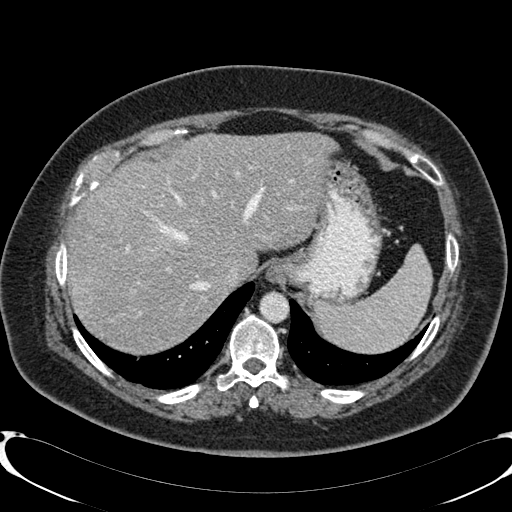

512x512 px; Liver; CT scan slice

liver:
  - rect(67, 133, 335, 352)
focal_liver_lesion:
  - rect(92, 226, 106, 241)
  - rect(70, 218, 88, 236)
  - rect(113, 259, 134, 289)